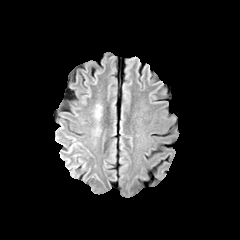
FLAIR MR.
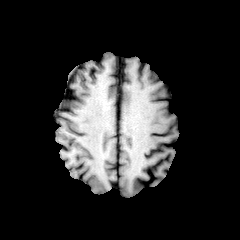
T1-weighted magnetic resonance of the same slice.
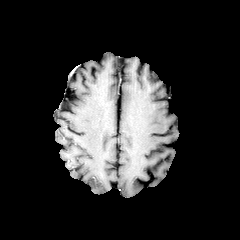
Post-contrast T1-weighted MRI.
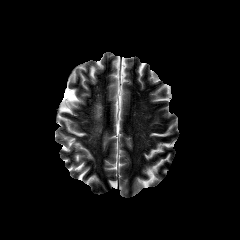
T2-weighted MRI.
<segmentation>
  <edema><box>93,103,102,121</box></edema>
</segmentation>